240x240 px
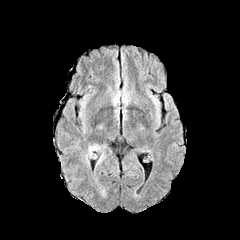
FLAIR MR.
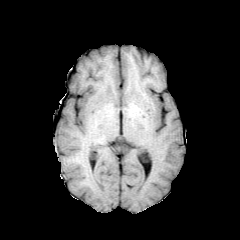
Same slice, T1-weighted MRI.
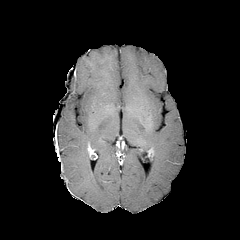
Post-contrast T1-weighted magnetic resonance of the same slice.
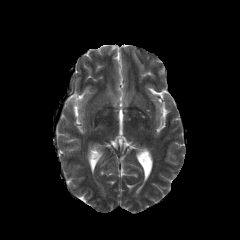
Same slice, T2-weighted magnetic resonance.
Segmented structures:
* edema: rect(91, 143, 106, 164)